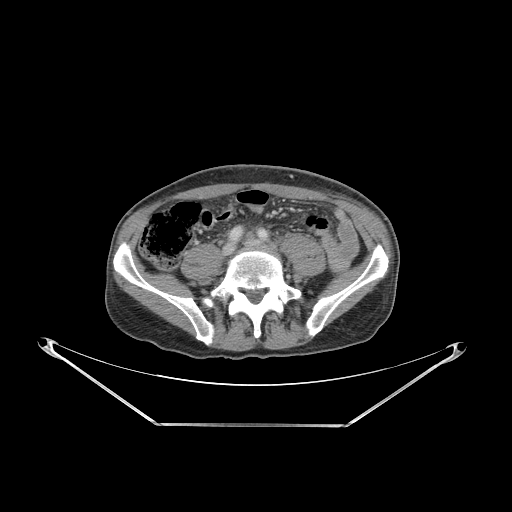
Image size 512x512; Computed tomography
bone:
  - (114,242,213,344)
  - (204,251,300,337)
  - (307,245,388,335)